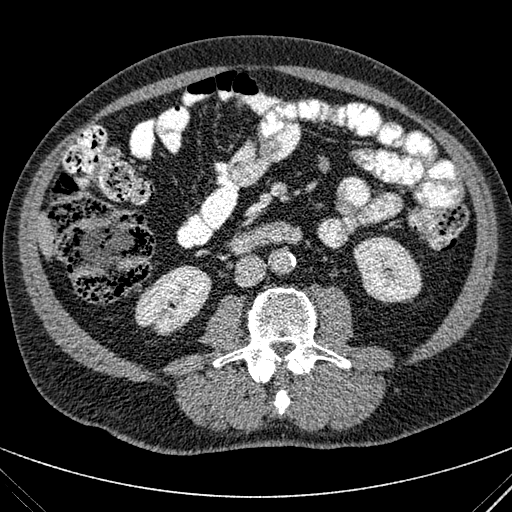
CT | 512x512 px

Segmented structures:
* kidney: l=135, t=266, r=210, b=335; l=354, t=237, r=421, b=301
* liver: l=38, t=216, r=52, b=256